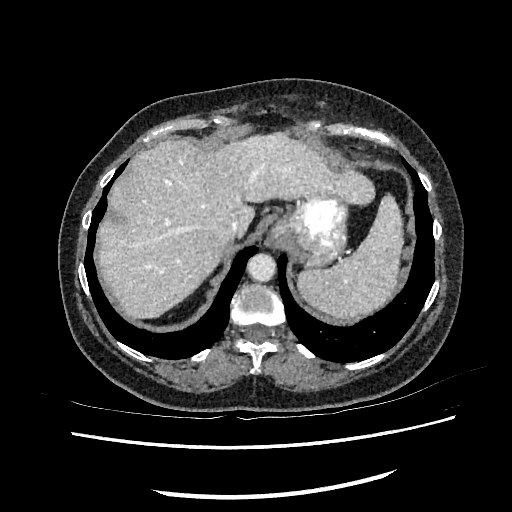

512x512. Computed tomography.
{"liver": ["region(98, 135, 373, 317)"]}